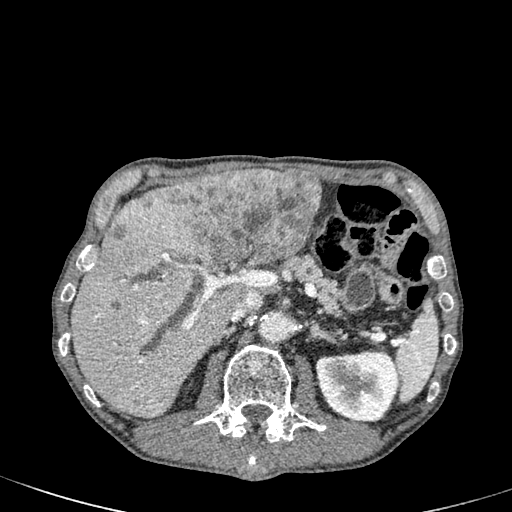

CT

Kidney — [315, 352, 401, 420].
Focal liver lesion — [143, 197, 151, 206], [109, 226, 124, 238], [134, 395, 147, 407], [166, 169, 320, 270].
Liver — [71, 183, 248, 416].